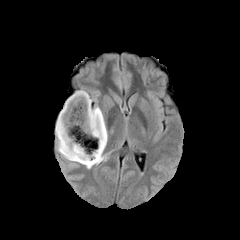
FLAIR MRI.
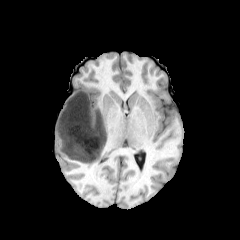
T1-weighted MR.
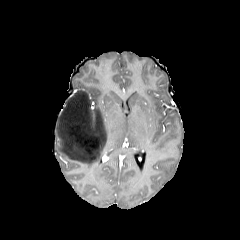
Post-contrast T1-weighted MRI of the same slice.
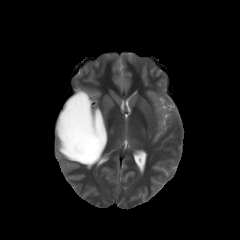
T2-weighted MRI of the same slice.
240x240 px, Head
2 edema regions are located at box(55, 120, 98, 168); box(94, 105, 107, 147). The non-enhancing tumor core is bounded by box(57, 91, 106, 163).